Field of view 348x348 mm; CT slice; Slice 305/836

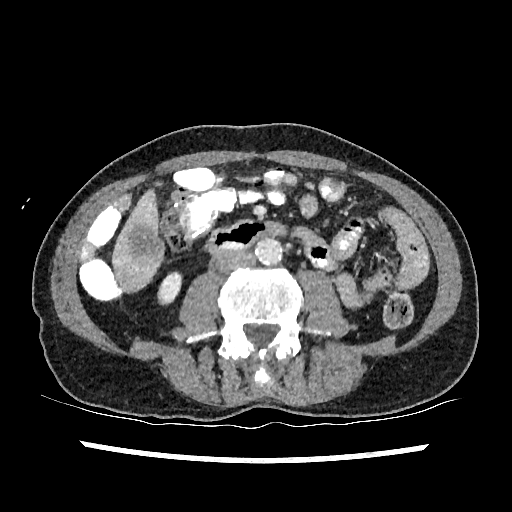
The kidney is located at [160,273,180,301]. The hepatic lesion lies within [128,224,162,257]. The liver is located at [114,191,161,290].